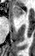

Image size 35x56. MR image. Medial temporal lobe. The anterior hippocampus is at <bbox>14, 6, 22, 16</bbox>.